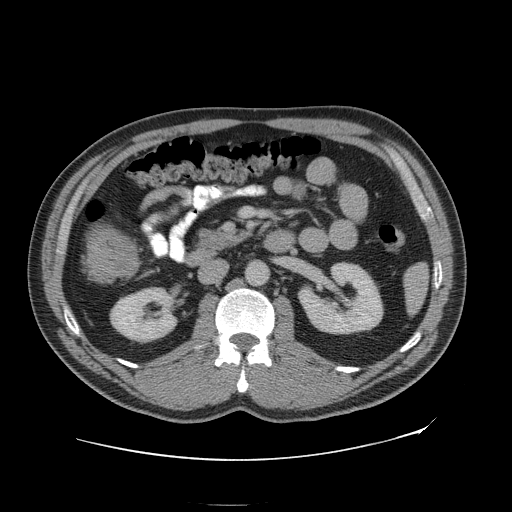 CT image

The colon tumor is at 88,228,138,281.